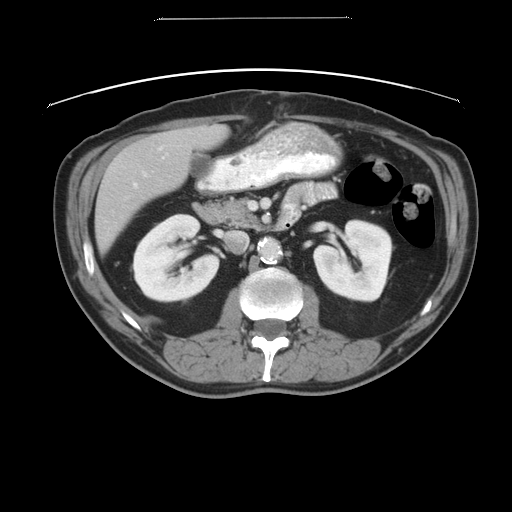

Computed tomography | Abdomen

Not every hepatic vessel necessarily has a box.
4 hepatic vessel regions appear at l=158, t=146, r=162, b=150; l=134, t=182, r=136, b=186; l=126, t=196, r=127, b=197; l=143, t=171, r=147, b=176.